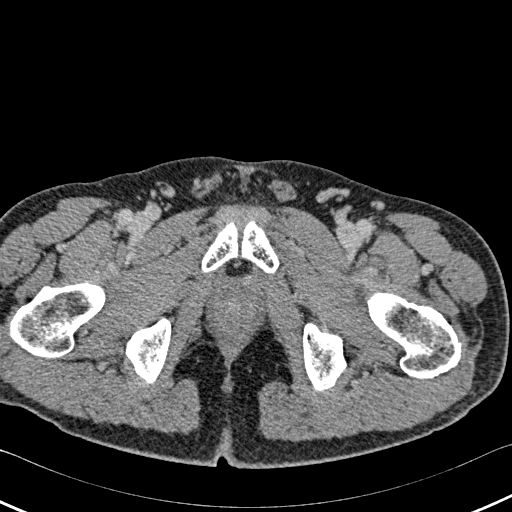

512x512, CT
bone:
  - bbox(303, 323, 345, 390)
  - bbox(367, 293, 460, 377)
  - bbox(202, 221, 279, 273)
  - bbox(126, 319, 170, 382)
  - bbox(0, 282, 104, 357)